Slice index 82.
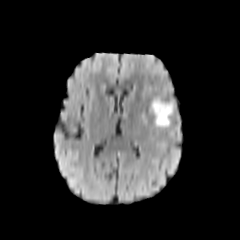
FLAIR MR image.
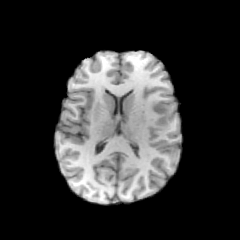
Same slice, T1-weighted MR.
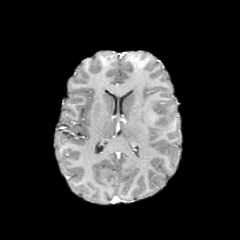
Same slice, post-contrast T1-weighted MR image.
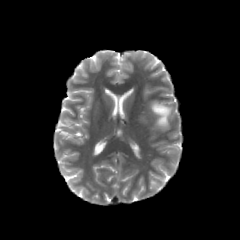
T2-weighted MR image.
Findings:
• non-enhancing tumor core: bbox=[152, 100, 174, 126]